Head; Slice 97/155
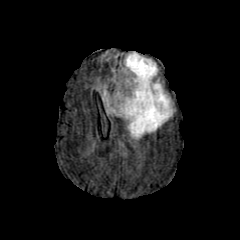
FLAIR MR image.
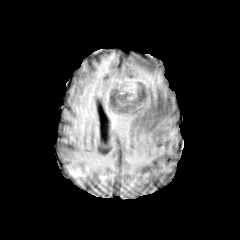
T1-weighted MR.
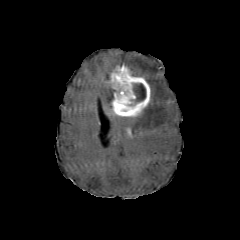
Post-contrast T1-weighted MR.
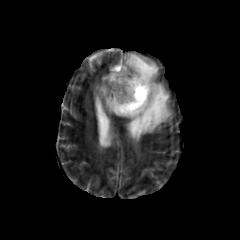
T2-weighted MR of the same slice.
The enhancing tumor is bounded by (109, 64, 150, 116). The non-enhancing tumor core is located at (134, 83, 146, 103). 2 edema regions are located at (123, 52, 172, 139), (97, 84, 112, 113).